FLAIR MR.
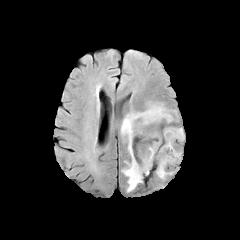
T1-weighted MRI.
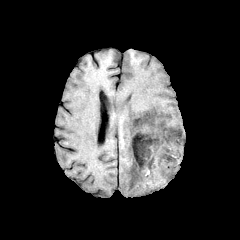
Post-contrast T1-weighted MR image.
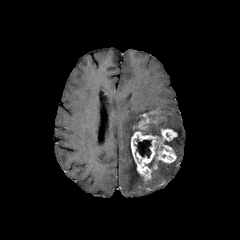
T2-weighted MRI.
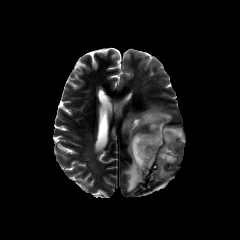
Image size 240x240, Head
Enhancing tumor = 131,131,175,178; 161,129,177,140; 138,113,149,129.
Edema = 121,105,172,192; 164,127,184,157; 156,160,172,178.
Non-enhancing tumor core = 145,143,163,170; 134,137,152,158; 134,113,170,144.